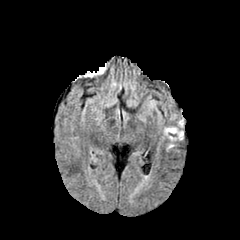
FLAIR magnetic resonance.
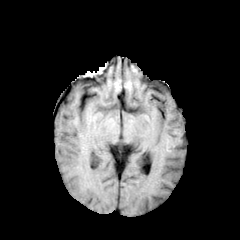
Same slice, T1-weighted MRI.
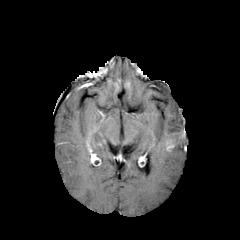
Same slice, post-contrast T1-weighted MR.
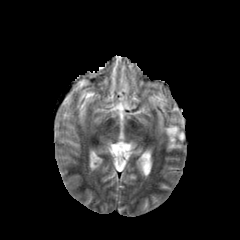
T2-weighted magnetic resonance.
Brain
<segmentation>
  <edema>[163, 114, 183, 140]</edema>
</segmentation>